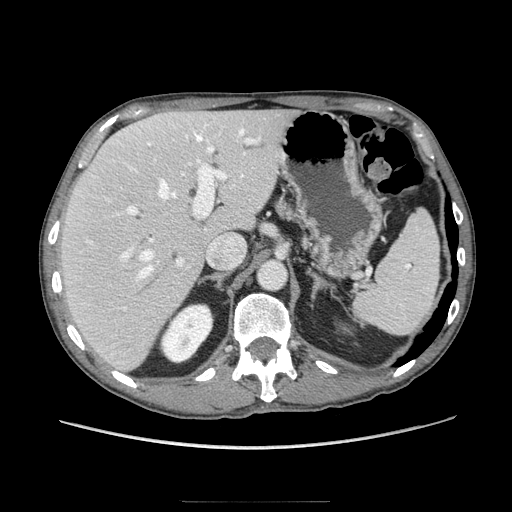
CT slice | Abdomen

<segmentation>
  <pancreas>(left=276, top=198, right=298, bottom=220)</pancreas>
</segmentation>